Field of view 500x500 mm | Computed tomography | Slice 43/47 | Liver

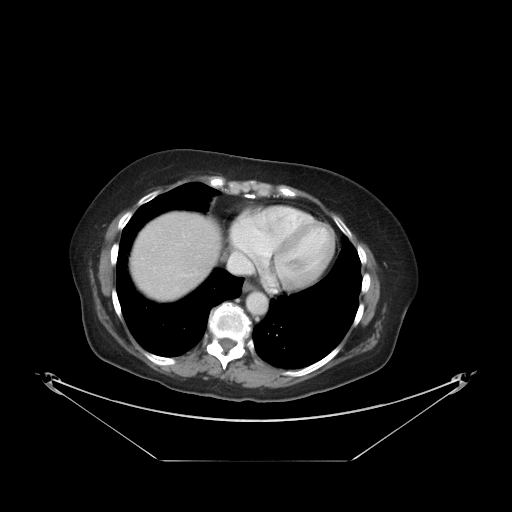

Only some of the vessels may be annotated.
hepatic vessel: [228,256,249,273]